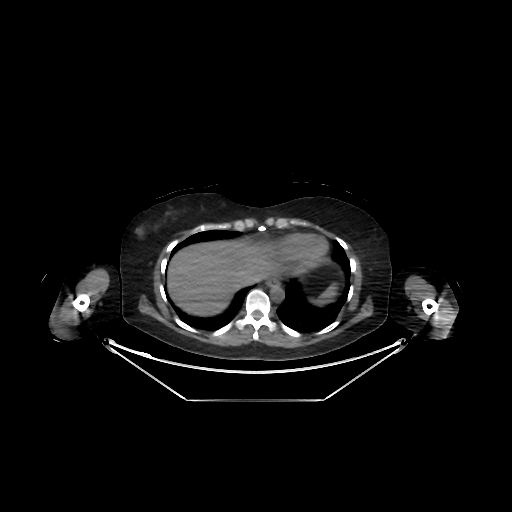 Abdomen | CT
{
  "liver": [
    "x1=167, y1=237, x2=306, y2=315"
  ]
}